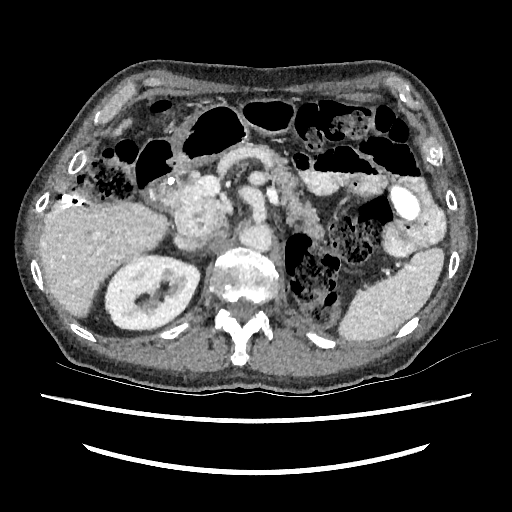

Image size 512x512. CT slice. Segmented structures:
- liver: {"x1": 113, "y1": 119, "x2": 130, "y2": 135}, {"x1": 40, "y1": 202, "x2": 165, "y2": 316}
- kidney: {"x1": 106, "y1": 256, "x2": 199, "y2": 329}